Computed tomography. Slice 321/455.
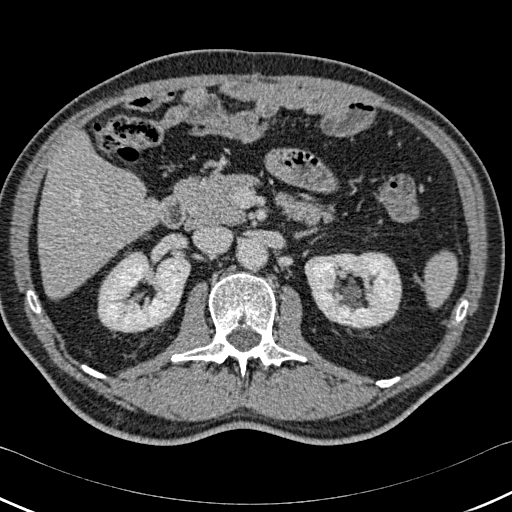

Kidney at [305,253,400,327], [98,253,189,331].
Liver at [38,131,159,296].
Bone at [376,377,399,386], [171,273,306,376], [456,301,467,320], [27,291,40,312], [82,365,104,377].